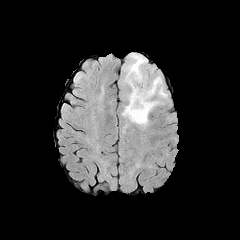
FLAIR MR.
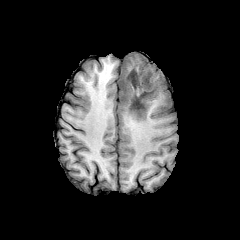
Same slice, T1-weighted MR.
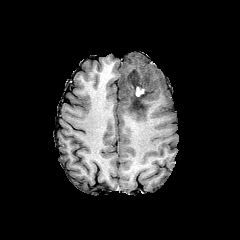
Post-contrast T1-weighted MR image.
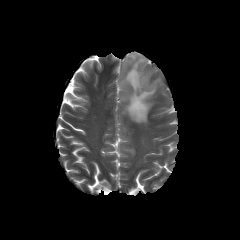
T2-weighted magnetic resonance.
Brain
Enhancing tumor: box(136, 87, 143, 96).
Non-enhancing tumor core: box(127, 70, 151, 111).
Edema: box(120, 53, 167, 125).